Liver; CT image; 512x512 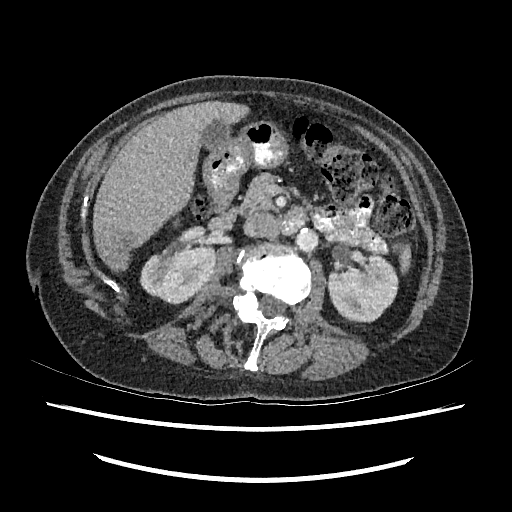

{"kidney": ["(left=141, top=246, right=215, bottom=302)", "(left=328, top=254, right=397, bottom=321)"], "hepatic_lesion": ["(left=112, top=228, right=135, bottom=253)"], "liver": ["(left=94, top=102, right=247, bottom=271)"]}